512x512; Slice index 46; Abdomen; CT image

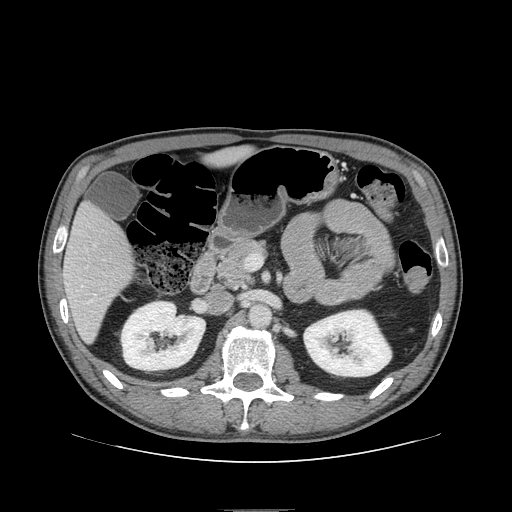

- pancreas: bbox(220, 241, 266, 284)